Abdomen. Computed tomography. 512x512.

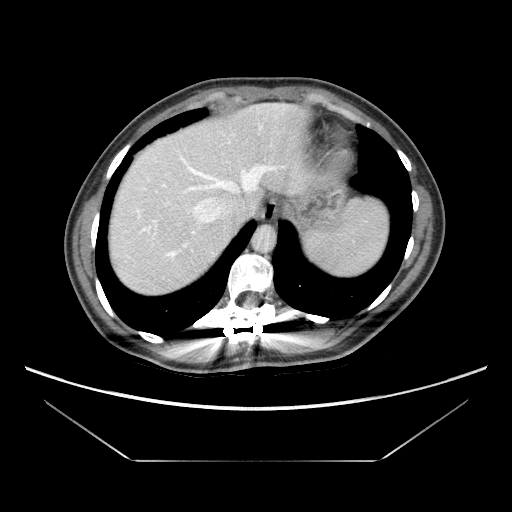

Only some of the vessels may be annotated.
5 hepatic vessel regions are located at 183 244 187 246, 177 150 276 193, 187 197 232 226, 165 251 177 257, 191 229 196 235.